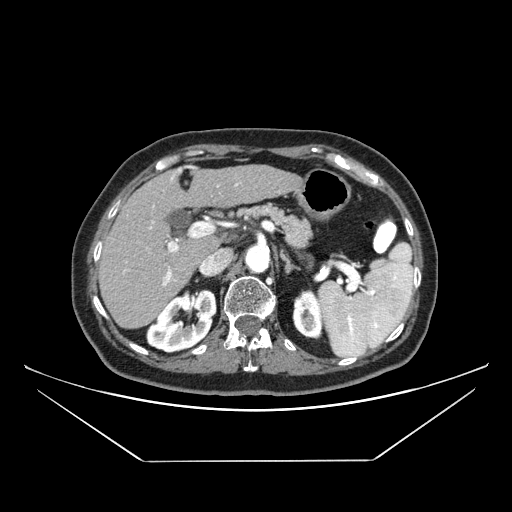 CT

Pancreas — region(209, 204, 313, 249).